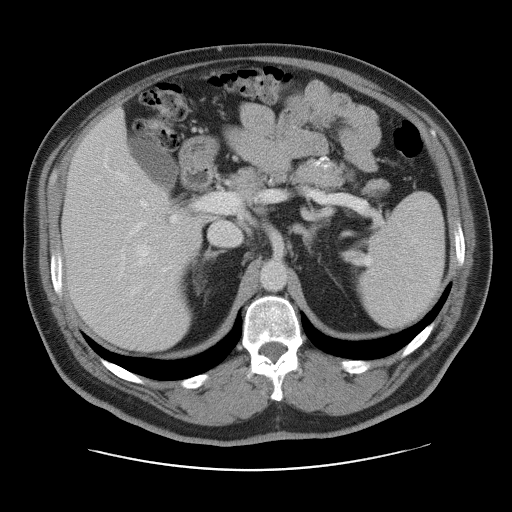

Abdomen; 512x512 px; CT scan slice

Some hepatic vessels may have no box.
11 hepatic vessel regions are bounded by box=[140, 199, 147, 208]; box=[137, 245, 148, 265]; box=[170, 215, 178, 223]; box=[196, 192, 240, 212]; box=[129, 221, 146, 235]; box=[261, 191, 280, 200]; box=[162, 266, 171, 270]; box=[136, 188, 137, 189]; box=[177, 230, 179, 231]; box=[210, 225, 239, 244]; box=[116, 173, 125, 179].